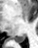

MR
{
  "posterior_hippocampus": [
    "13 34 24 42"
  ]
}